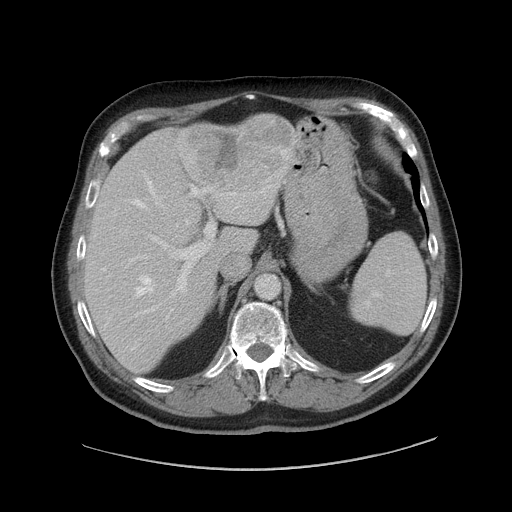

CT, Liver
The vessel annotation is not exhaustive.
The liver tumor is located at (x1=183, y1=114, x2=293, y2=193). 13 hepatic vessel regions appear at (x1=185, y1=220, x2=188, y2=223), (x1=227, y1=193, x2=234, y2=198), (x1=136, y1=276, x2=152, y2=296), (x1=132, y1=199, x2=144, y2=207), (x1=163, y1=223, x2=214, y2=289), (x1=149, y1=234, x2=157, y2=241), (x1=148, y1=181, x2=153, y2=192), (x1=103, y1=267, x2=105, y2=270), (x1=202, y1=189, x2=210, y2=192), (x1=233, y1=204, x2=242, y2=209), (x1=142, y1=309, x2=152, y2=312), (x1=192, y1=186, x2=198, y2=193), (x1=130, y1=258, x2=134, y2=262).